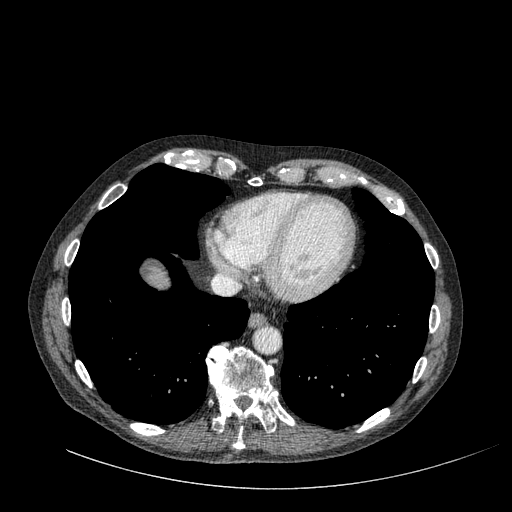
512x512. CT scan slice. Abdomen. liver:
  - region(148, 268, 169, 288)